FLAIR magnetic resonance.
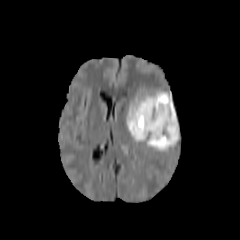
T1-weighted magnetic resonance.
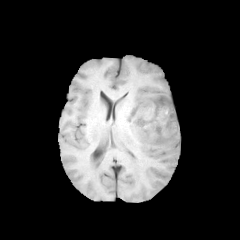
Post-contrast T1-weighted MR image.
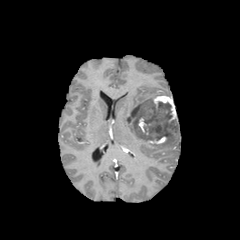
T2-weighted MR.
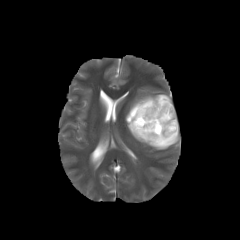
Brain.
Enhancing tumor — bbox(138, 118, 150, 135); bbox(147, 136, 166, 143); bbox(152, 95, 177, 122).
Edema — bbox(125, 86, 178, 150).
Non-enhancing tumor core — bbox(127, 99, 178, 140).